Slice index 55, 240x240
FLAIR magnetic resonance.
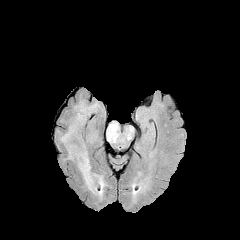
T1-weighted MR image.
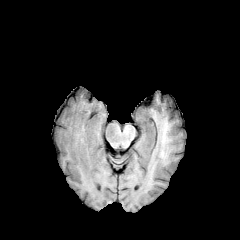
Post-contrast T1-weighted MRI.
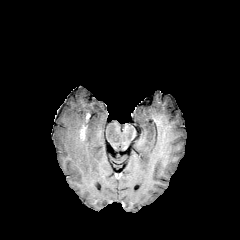
T2-weighted MRI.
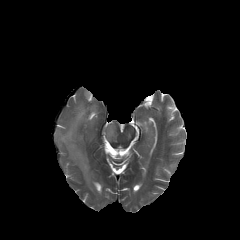
Enhancing tumor: bounding box <box>79,128,85,139</box>.
Edema: bounding box <box>60,125,105,199</box>, <box>106,123,113,139</box>, <box>76,105,94,122</box>.